FLAIR magnetic resonance.
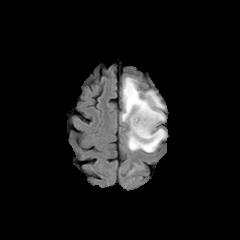
T1-weighted MR.
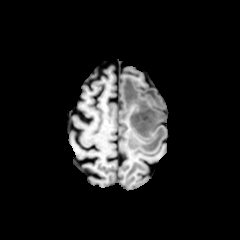
Post-contrast T1-weighted magnetic resonance.
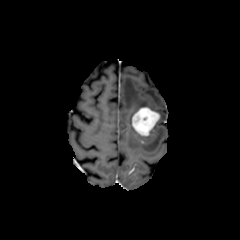
T2-weighted magnetic resonance.
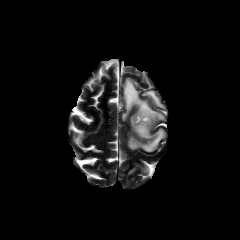
Image size 240x240. Head.
{"edema": ["box=[155, 109, 165, 122]", "box=[121, 77, 166, 152]"], "enhancing_tumor": ["box=[131, 107, 160, 137]"]}